Abdomen, Slice index 98, Field of view 403x403 mm, CT image, 512x512

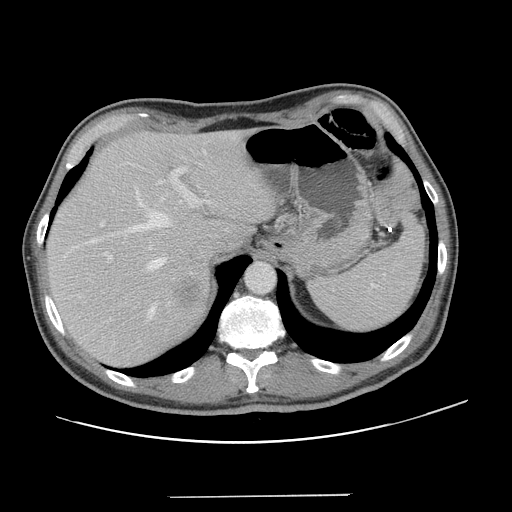

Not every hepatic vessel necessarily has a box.
<segmentation>
  <liver_tumor>[x1=175, y1=278, x2=201, y2=307]</liver_tumor>
  <hepatic_vessel>[x1=123, y1=212, x2=168, y2=235], [x1=148, y1=257, x2=166, y2=269], [x1=148, y1=306, x2=154, y2=318], [x1=66, y1=246, x2=77, y2=254], [x1=161, y1=198, x2=163, y2=200], [x1=157, y1=180, x2=163, y2=183], [x1=148, y1=247, x2=151, y2=249], [x1=172, y1=167, x2=211, y2=206], [x1=100, y1=220, x2=104, y2=226], [x1=104, y1=252, x2=112, y2=261], [x1=179, y1=201, x2=181, y2=202], [x1=89, y1=238, x2=98, y2=242], [x1=136, y1=188, x2=143, y2=206]</hepatic_vessel>
</segmentation>